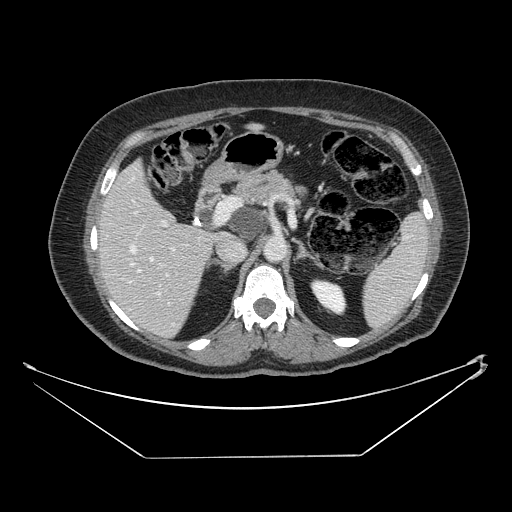
Abdomen, CT slice
Pancreas — box=[232, 170, 301, 226].
Pancreatic tumor — box=[228, 207, 268, 241].